CT | Abdomen

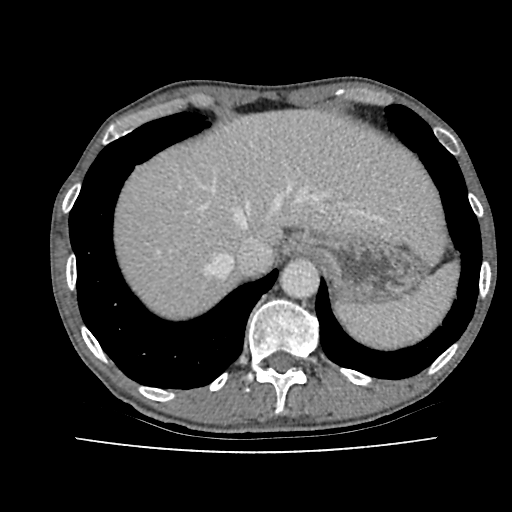
Liver — <box>114,110,448,318</box>.